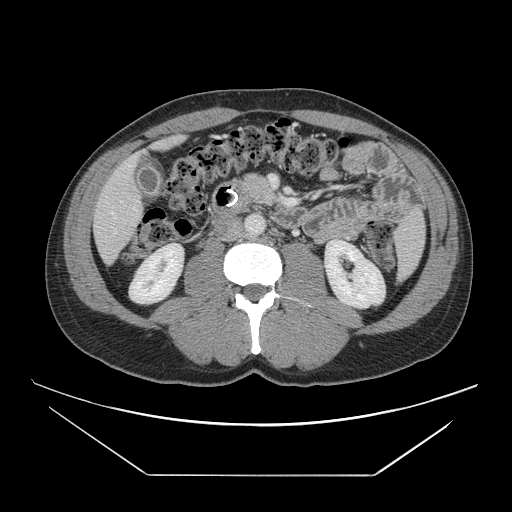

Computed tomography | Image size 512x512
pancreas: 242 174 266 202